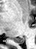
MRI
posterior_hippocampus:
  - 10:36:25:43